CT slice | Abdomen 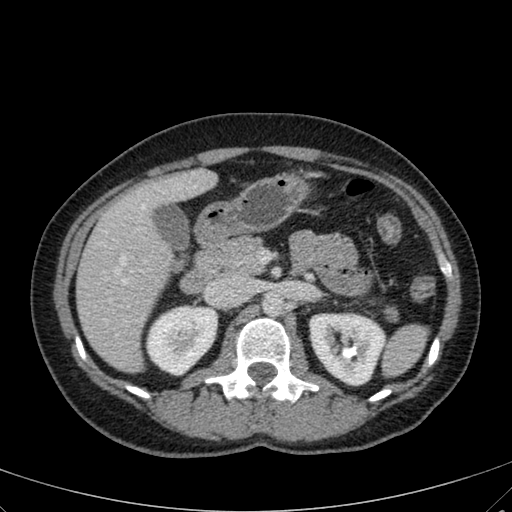

2 kidney regions are located at (148, 307, 216, 373), (310, 315, 384, 384). The liver is located at (76, 168, 216, 370).